FLAIR magnetic resonance.
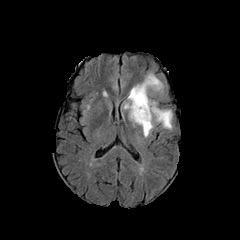
T1-weighted MR image.
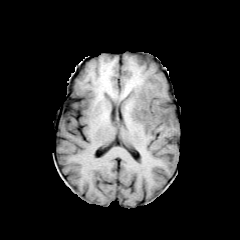
Post-contrast T1-weighted MR.
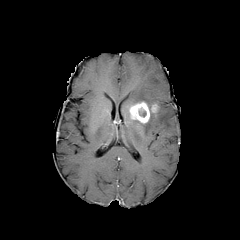
T2-weighted magnetic resonance.
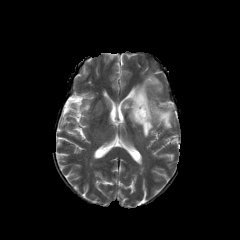
Head. 240x240.
3 edema regions appear at [132,115,153,137], [155,107,172,128], [127,74,162,104]. The non-enhancing tumor core is located at [138,107,146,116]. 2 enhancing tumor regions appear at [150,103,158,115], [129,102,150,123].